CT scan slice | Image size 512x512 | Liver | Image width 386 mm | Slice 37/145 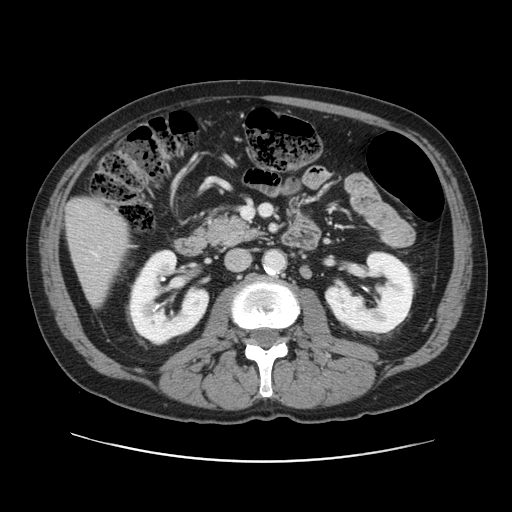

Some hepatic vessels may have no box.
Annotated regions:
* hepatic vessel: rect(93, 252, 96, 255)